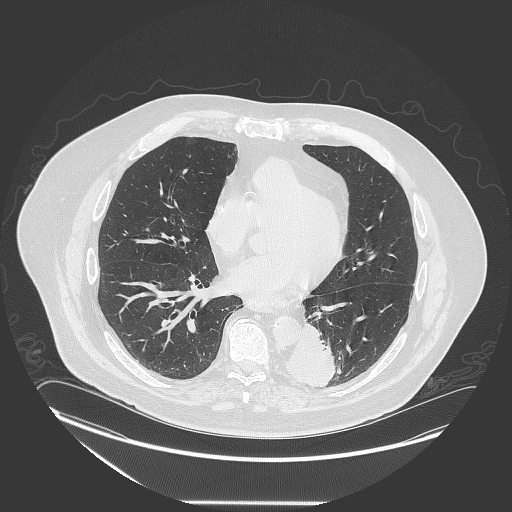 CT

Annotated regions:
* lung tumor: box=[286, 324, 340, 389]